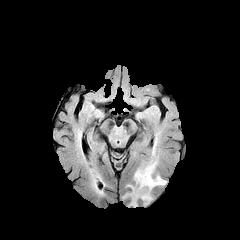
FLAIR MRI.
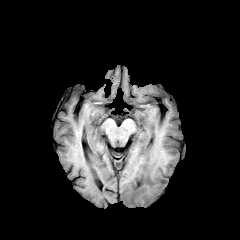
Same slice, T1-weighted MR image.
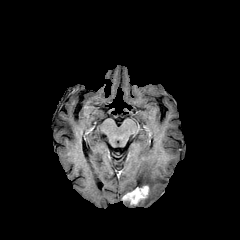
Post-contrast T1-weighted MRI.
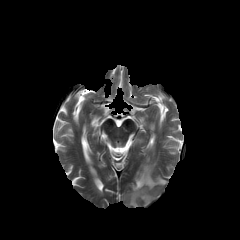
T2-weighted MR.
Image size 240x240 | Head
Edema at l=134, t=156, r=166, b=191; l=152, t=140, r=158, b=156.
Enhancing tumor at l=122, t=185, r=148, b=205.